FLAIR MRI.
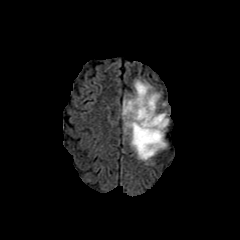
T1-weighted MR image.
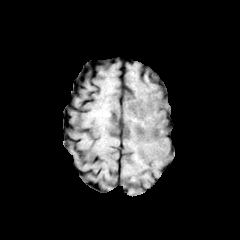
Post-contrast T1-weighted MR image.
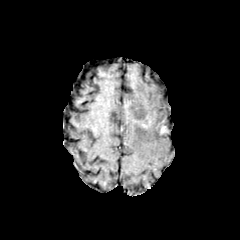
T2-weighted magnetic resonance.
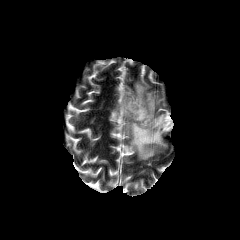
Brain
Edema = (x1=121, y1=80, x2=169, y2=163).
Non-enhancing tumor core = (x1=123, y1=99, x2=131, y2=117), (x1=140, y1=112, x2=155, y2=127), (x1=156, y1=117, x2=168, y2=128).